Abdomen; CT slice; 512x512; Slice index 47
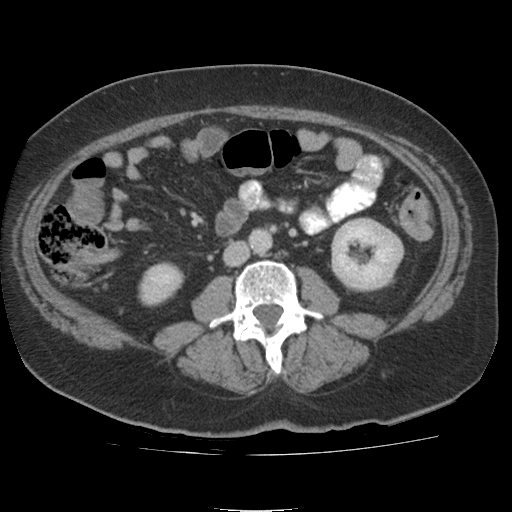 Kidney: bounding box 143, 266, 178, 301; 333, 221, 400, 288.